CT, Slice index 70, Field of view 376 mm wide, 5.00 mm slice spacing 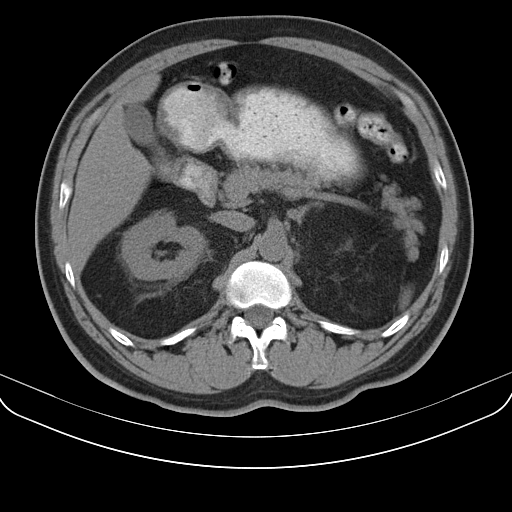

Spleen: 402, 288, 412, 303.